FLAIR MR.
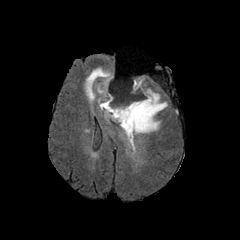
T1-weighted MR.
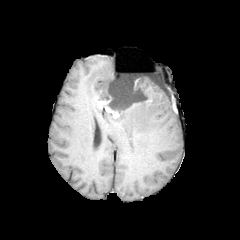
Post-contrast T1-weighted MR image.
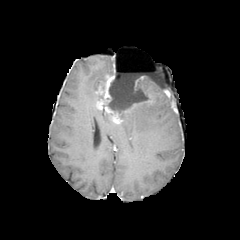
T2-weighted MR.
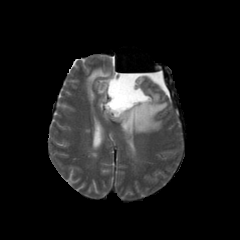
Enhancing tumor at (x1=113, y1=113, x2=122, y2=121), (x1=98, y1=74, x2=113, y2=101), (x1=98, y1=99, x2=111, y2=112).
Edema at (x1=116, y1=76, x2=167, y2=150), (x1=85, y1=67, x2=113, y2=104).
Non-enhancing tumor core at (x1=104, y1=80, x2=149, y2=119).